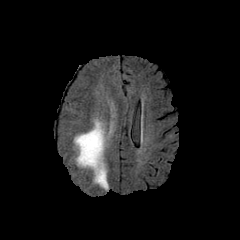
FLAIR MR.
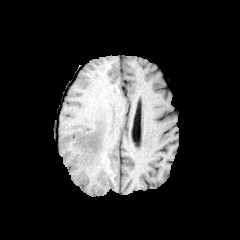
T1-weighted magnetic resonance.
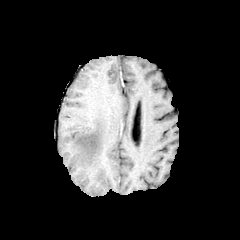
Post-contrast T1-weighted magnetic resonance of the same slice.
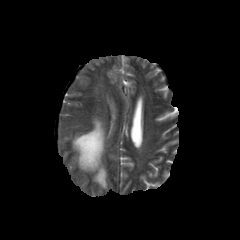
T2-weighted MR.
Brain; 240x240
Edema — 73, 117, 110, 189.